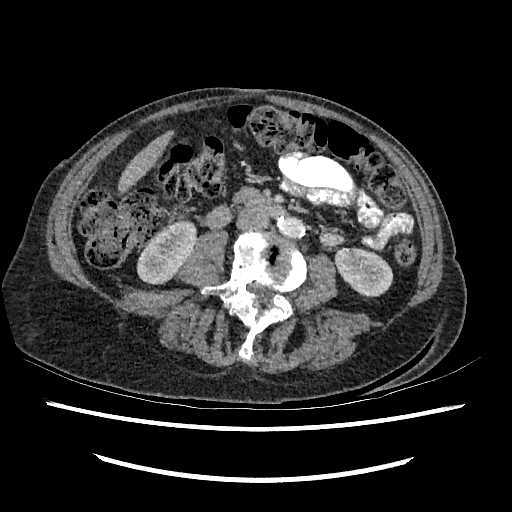
CT image
Kidney — l=137, t=223, r=195, b=283; l=335, t=250, r=392, b=295.
Liver — l=120, t=130, r=173, b=191.